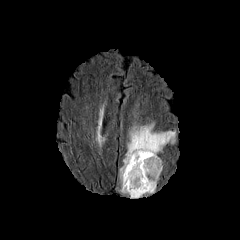
FLAIR MR image.
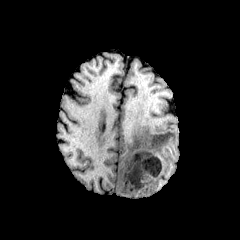
T1-weighted MR.
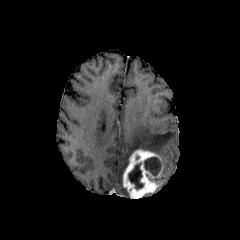
Same slice, post-contrast T1-weighted magnetic resonance.
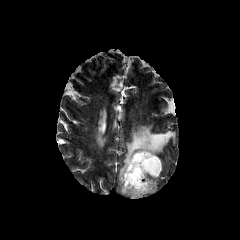
T2-weighted MR.
240x240 px; Brain
Edema = l=118, t=122, r=175, b=194.
Non-enhancing tumor core = l=144, t=157, r=162, b=185; l=128, t=163, r=144, b=190.
Enhancing tumor = l=122, t=149, r=161, b=198.